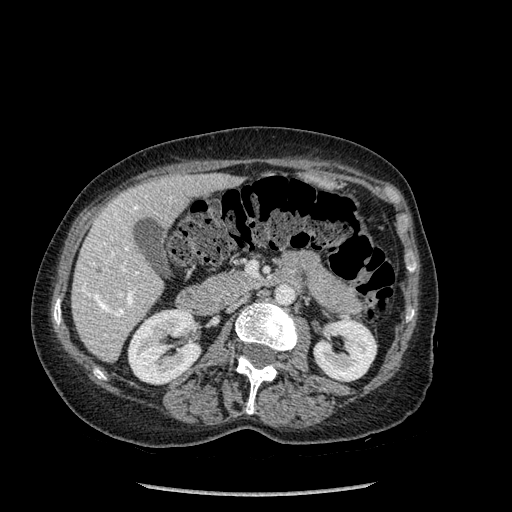 CT image
kidney:
  - left=128, top=310, right=200, bottom=383
  - left=314, top=319, right=376, bottom=381
liver:
  - left=71, top=173, right=240, bottom=362
bone:
  - left=236, top=356, right=277, bottom=414
  - left=53, top=298, right=60, bottom=325
  - left=94, top=368, right=106, bottom=379
  - left=407, top=263, right=415, bottom=271
  - left=406, top=310, right=413, bottom=321
  - left=235, top=302, right=297, bottom=351